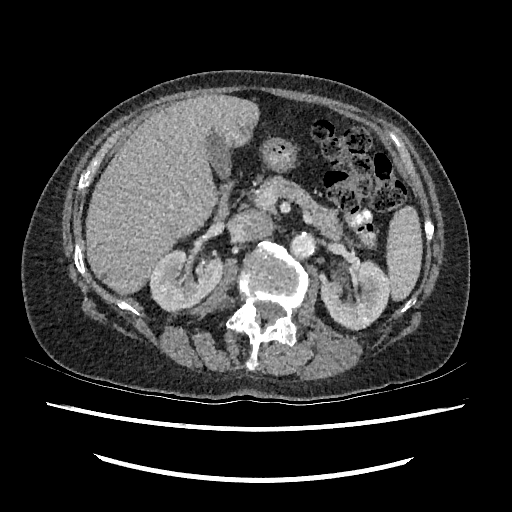 512x512 px; CT slice
<segmentation>
  <liver><box>86,95,258,294</box></liver>
  <kidney><box>150,251,222,310</box>, <box>321,257,390,329</box></kidney>
  <hepatic_lesion><box>169,223,177,230</box></hepatic_lesion>
</segmentation>